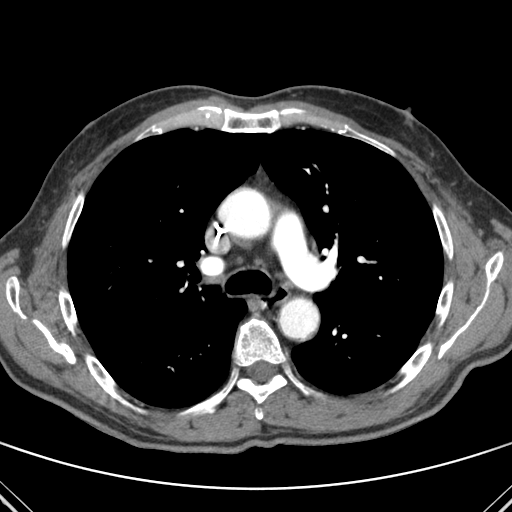
CT image
The most prominent 15 bone regions (of 16) are located at (x1=438, y1=252, x2=503, y2=358), (x1=235, y1=318, x2=285, y2=366), (x1=436, y1=281, x2=452, y2=324), (x1=363, y1=136, x2=390, y2=150), (x1=6, y1=277, x2=25, y2=318), (x1=86, y1=355, x2=131, y2=406), (x1=180, y1=370, x2=286, y2=419), (x1=433, y1=205, x2=452, y2=258), (x1=33, y1=319, x2=75, y2=363), (x1=137, y1=125, x2=162, y2=139), (x1=394, y1=343, x2=431, y2=390), (x1=62, y1=193, x2=83, y2=246), (x1=285, y1=368, x2=314, y2=394), (x1=59, y1=290, x2=76, y2=333), (x1=198, y1=106, x2=302, y2=132). The lung appears at (x1=67, y1=129, x2=443, y2=407).